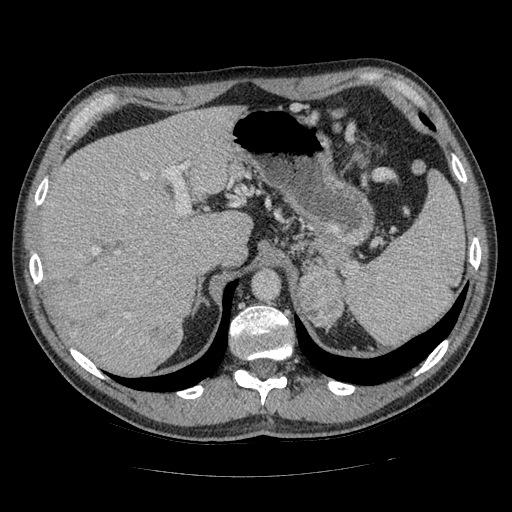 CT slice
Pancreatic tumor: rect(300, 270, 342, 326).
Pancreas: rect(298, 240, 347, 320).